Liver, CT slice

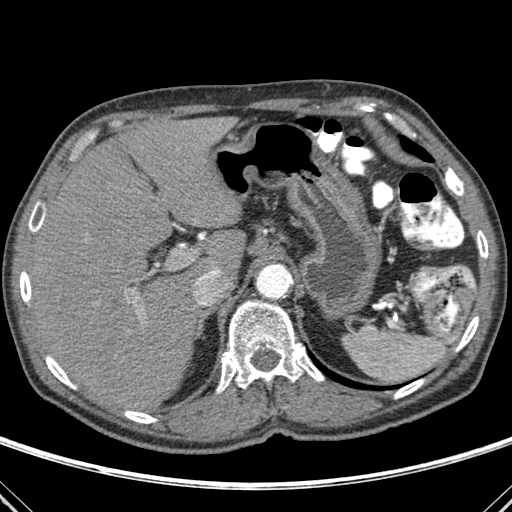

{"lung": ["<box>399,136,433,161</box>", "<box>309,351,397,390</box>"], "liver": ["<box>27,116,241,412</box>", "<box>209,231,245,270</box>"], "bone": ["<box>20,271,31,302</box>", "<box>477,231,488,258</box>", "<box>124,412,156,423</box>", "<box>46,356,75,388</box>", "<box>456,316,478,351</box>", "<box>445,168,463,195</box>", "<box>394,379,424,398</box>", "<box>28,203,44,231</box>", "<box>216,301,324,392</box>"]}